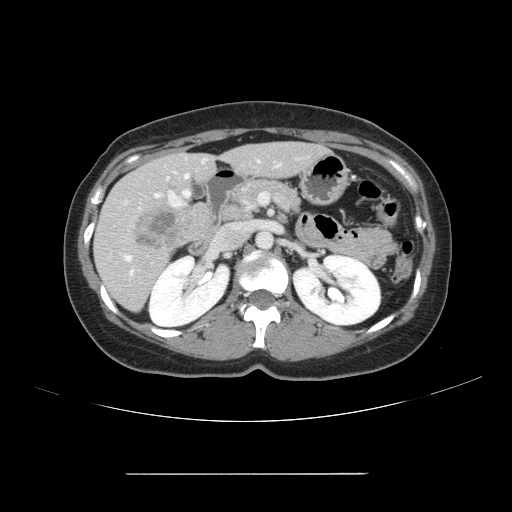
CT. Abdomen. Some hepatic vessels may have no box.
• liver tumor: {"x1": 138, "y1": 237, "x2": 159, "y2": 248}, {"x1": 139, "y1": 210, "x2": 176, "y2": 237}
• hepatic vessel: {"x1": 167, "y1": 177, "x2": 168, "y2": 179}, {"x1": 131, "y1": 270, "x2": 132, "y2": 274}, {"x1": 169, "y1": 192, "x2": 172, "y2": 195}, {"x1": 257, "y1": 160, "x2": 259, "y2": 162}, {"x1": 154, "y1": 193, "x2": 159, "y2": 197}, {"x1": 185, "y1": 174, "x2": 188, "y2": 177}, {"x1": 202, "y1": 159, "x2": 205, "y2": 162}, {"x1": 125, "y1": 256, "x2": 130, "y2": 260}